FLAIR magnetic resonance.
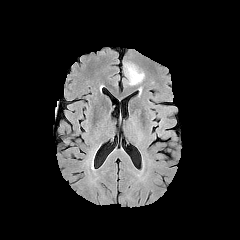
T1-weighted MR.
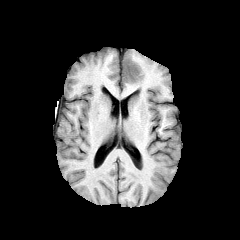
Post-contrast T1-weighted MR.
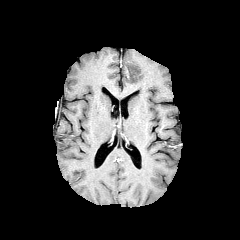
T2-weighted MR.
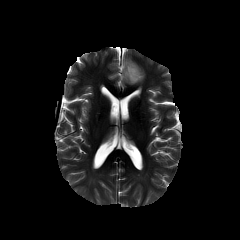
Edema = l=123, t=60, r=144, b=85.